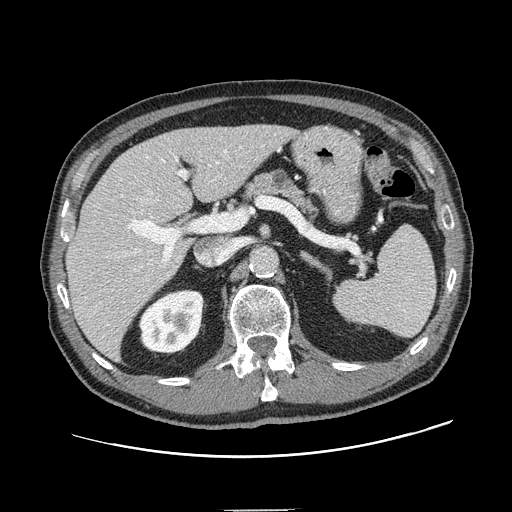

Abdomen. CT.
{"pancreatic_tumor": ["<box>271,169,288,189</box>"], "pancreas": ["<box>240,167,318,217</box>"]}